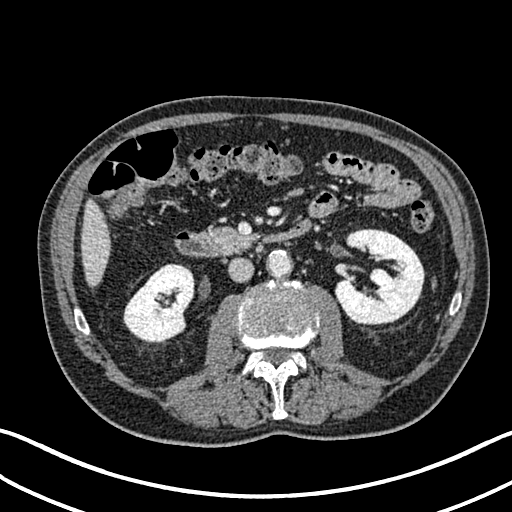

CT image | Abdomen | 512x512

2 kidney regions appear at box(124, 265, 193, 341); box(336, 230, 423, 323). The liver appears at box(82, 201, 110, 285).